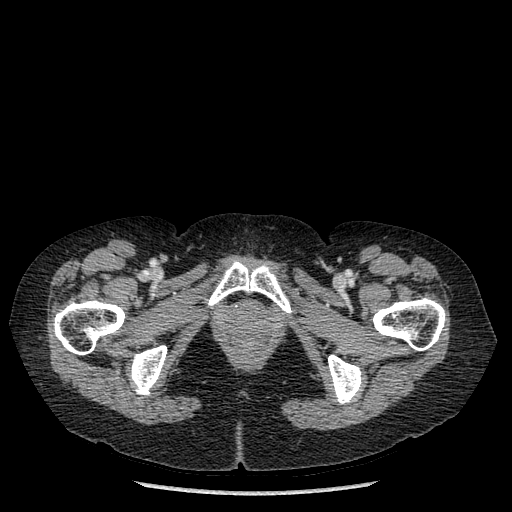

Image size 512x512, Computed tomography
Segmented structures:
- bone: <box>129,345,167,395</box>, <box>208,257,291,313</box>, <box>53,300,125,354</box>, <box>373,298,445,350</box>, <box>328,354,362,404</box>